CT image, Abdomen, Image width 404 mm 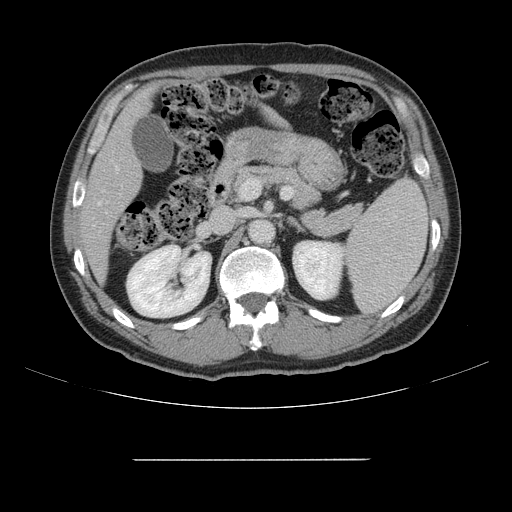

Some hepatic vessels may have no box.
Hepatic vessel at 116,167,117,171; 98,201,100,204.